FLAIR MRI.
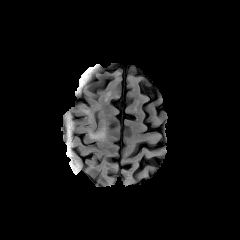
T1-weighted MRI.
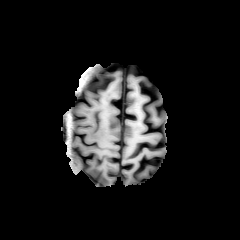
Post-contrast T1-weighted magnetic resonance.
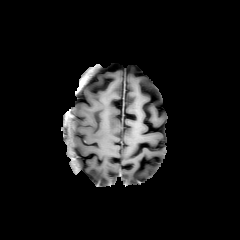
T2-weighted MR image.
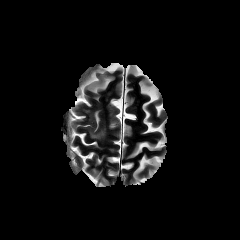
Image size 240x240
Edema — bbox(90, 128, 105, 139).